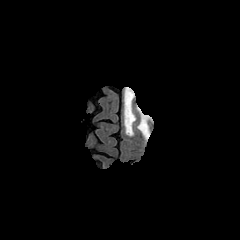
FLAIR MRI.
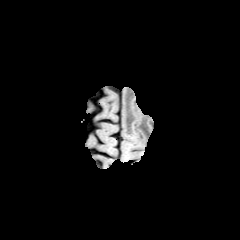
T1-weighted MRI of the same slice.
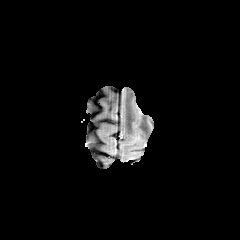
Post-contrast T1-weighted MRI.
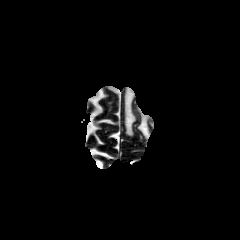
Same slice, T2-weighted MR.
The edema is located at x1=123 y1=87 x2=153 y2=144.